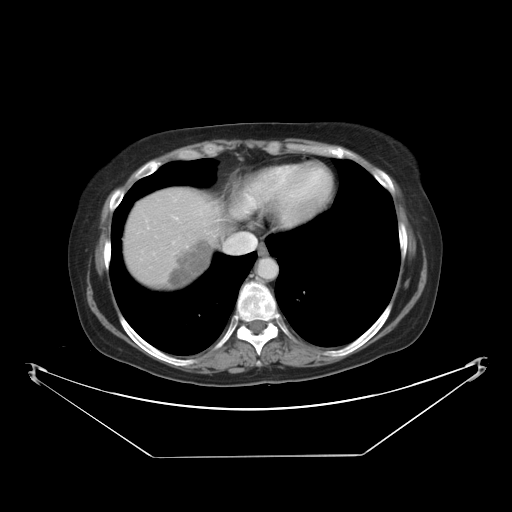 Abdomen; CT scan slice; 512x512
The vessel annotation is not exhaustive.
{
  "hepatic_vessel": [
    "174, 217, 177, 219"
  ],
  "liver_tumor": [
    "166, 240, 213, 288"
  ]
}